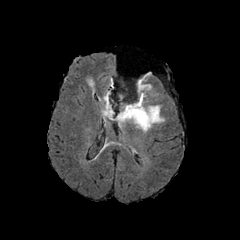
FLAIR MR.
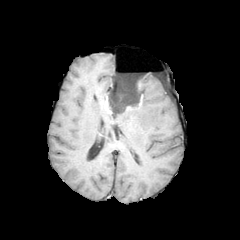
Same slice, T1-weighted MR.
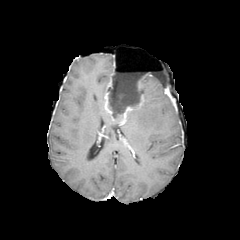
Post-contrast T1-weighted MR.
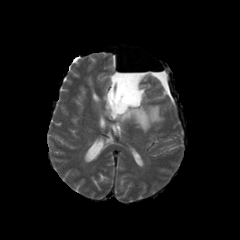
T2-weighted MRI of the same slice.
Annotated regions:
• enhancing tumor: region(121, 107, 132, 122); region(105, 93, 111, 113)
• edema: region(101, 75, 164, 132); region(104, 75, 113, 93)
• non-enhancing tumor core: region(108, 78, 144, 119)